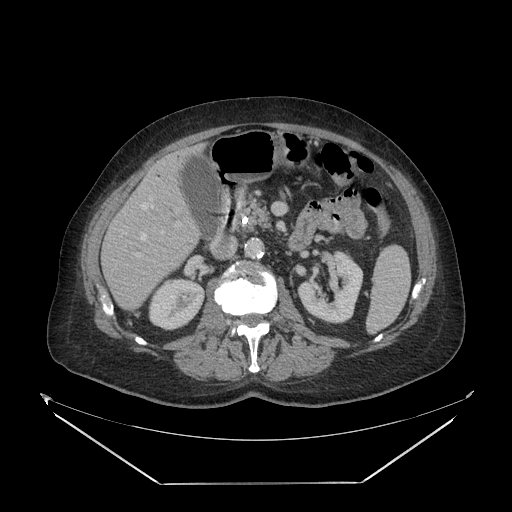 CT

{"pancreatic_tumor": ["(x1=257, y1=209, x2=263, y2=217)"], "pancreas": ["(x1=247, y1=201, x2=271, y2=233)"]}